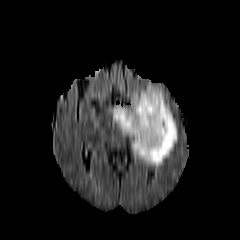
FLAIR magnetic resonance.
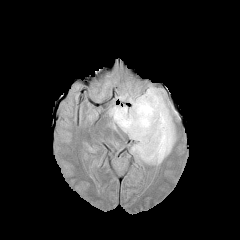
T1-weighted MR image.
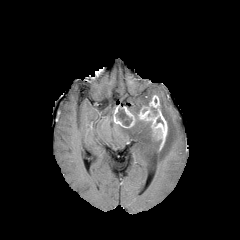
Post-contrast T1-weighted MR image.
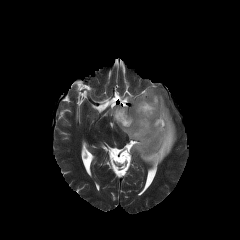
T2-weighted MR.
Head | 240x240
Annotated regions:
* enhancing tumor: region(113, 106, 135, 127); region(138, 95, 167, 149)
* edema: region(118, 85, 177, 167)
* non-enhancing tumor core: region(115, 108, 132, 126)